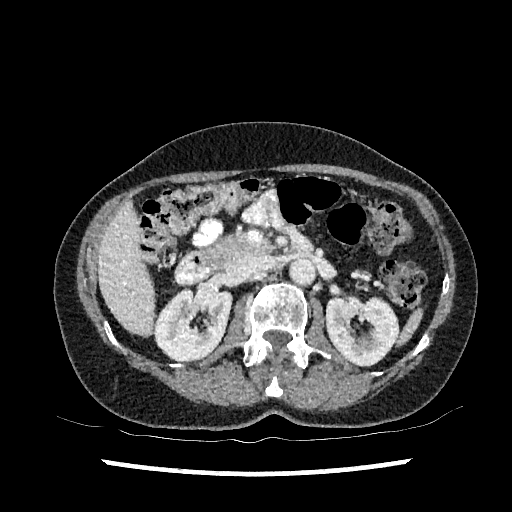
Liver. CT scan slice.
2 kidney regions appear at (155,280,231,360), (326,298,398,365). The liver is at (99,203,153,335).